Slice index 26; 36x47 px; Magnetic resonance

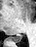 posterior hippocampus: region(11, 35, 22, 42)